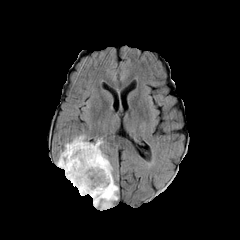
FLAIR MR image.
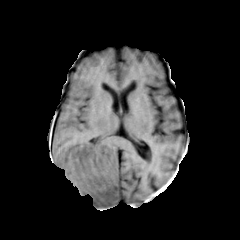
T1-weighted MR of the same slice.
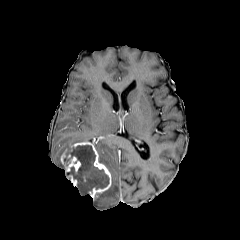
Same slice, post-contrast T1-weighted MR.
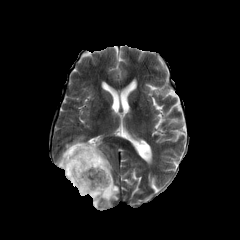
T2-weighted MR image.
Head
3 edema regions appear at [56,135,86,167], [72,146,108,195], [93,140,118,209]. The non-enhancing tumor core lies within [66,148,87,181]. 2 enhancing tumor regions are located at [60,152,80,172], [70,138,111,199].